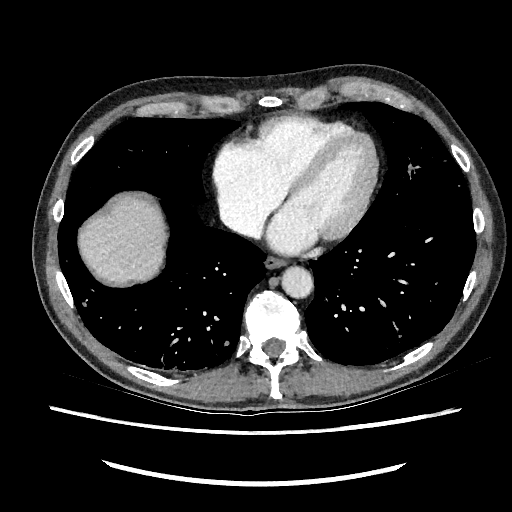

CT image; Image size 512x512
liver: [79,199,164,279]